Image width 373 mm | CT

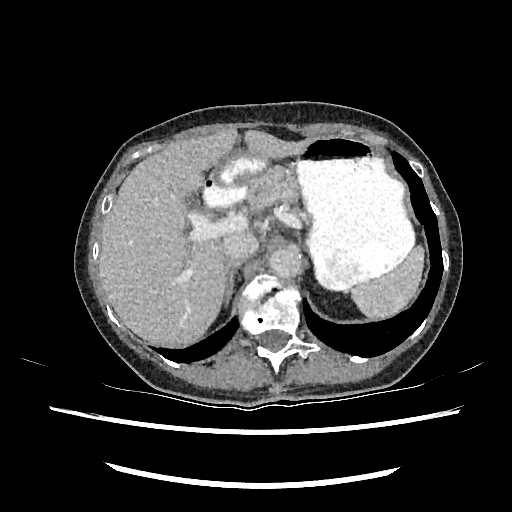 2 liver regions appear at [101,130,237,344], [246,131,305,157].